FLAIR MR.
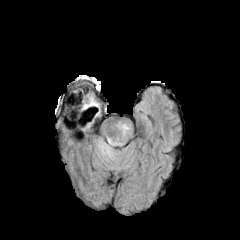
T1-weighted MRI.
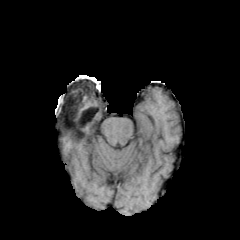
Post-contrast T1-weighted MR.
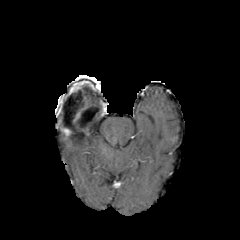
T2-weighted MR image.
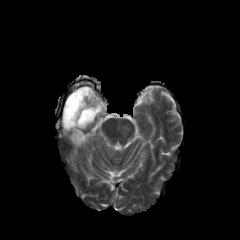
Image size 240x240 | Brain
The edema lies within [82,91,97,110].